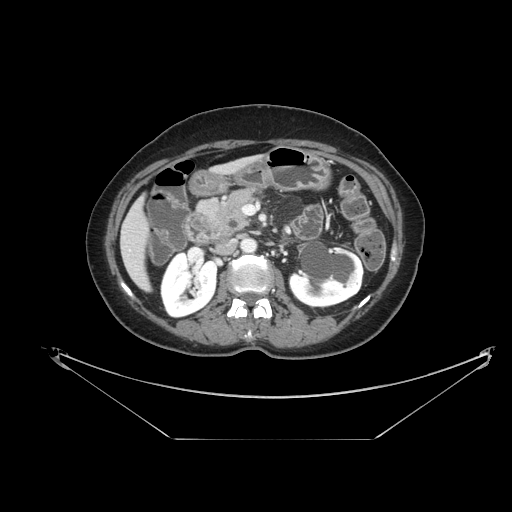
CT image
pancreas: 197 189 259 238